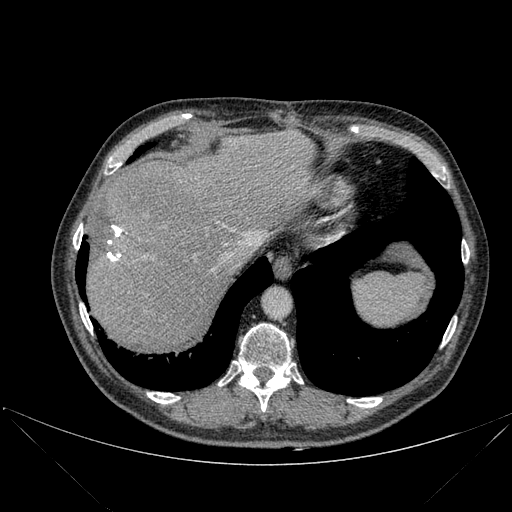
CT image; Image size 512x512
8 bone regions are located at box(347, 397, 381, 407); box(109, 157, 121, 172); box(79, 303, 92, 334); box(462, 239, 469, 263); box(73, 224, 82, 249); box(441, 322, 455, 346); box(147, 392, 179, 403); box(233, 324, 302, 411). 4 lung regions are bounded by box(127, 143, 153, 162); box(75, 236, 88, 302); box(291, 157, 463, 395); box(97, 257, 273, 390). The liver appears at box(87, 131, 316, 353).